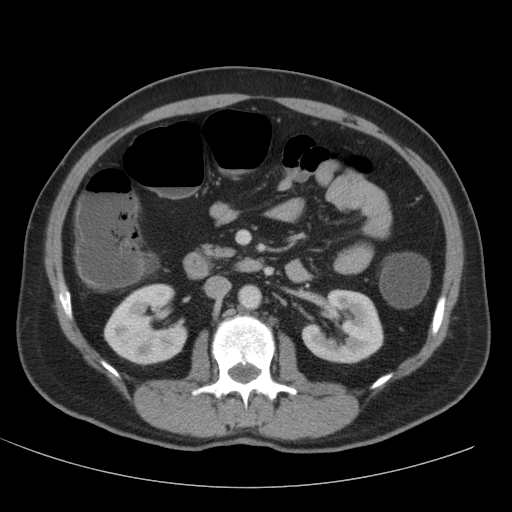

512x512 px; Abdomen; CT
2 kidney regions are located at (104, 284, 186, 364), (302, 290, 383, 362).